FLAIR MR.
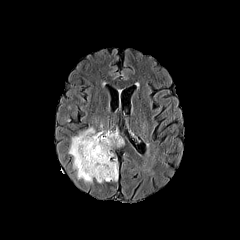
T1-weighted MRI.
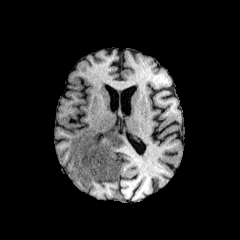
Post-contrast T1-weighted MR image.
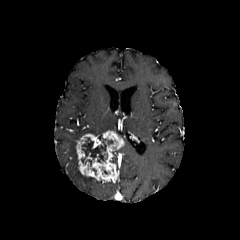
T2-weighted magnetic resonance.
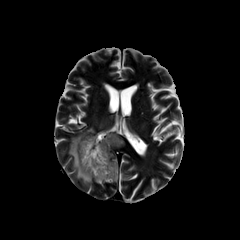
The non-enhancing tumor core is at x1=81 y1=137 x2=108 y2=162. The edema is bounded by x1=68 y1=127 x2=95 y2=185. The enhancing tumor is at x1=75 y1=130 x2=124 y2=183.